FLAIR MRI.
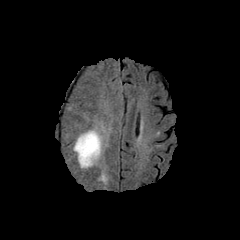
T1-weighted MRI.
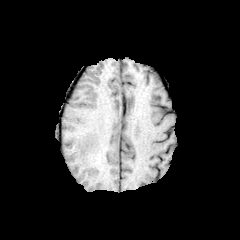
Post-contrast T1-weighted MR.
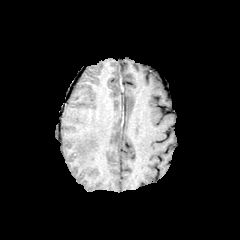
T2-weighted MR.
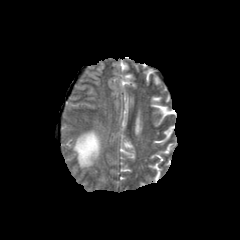
240x240, Brain
edema: 73,129,101,167